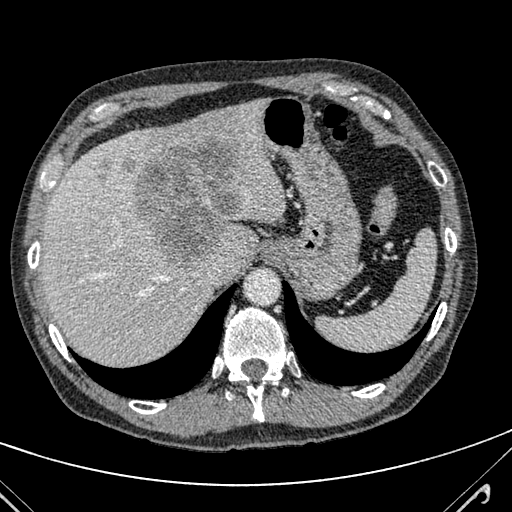

Computed tomography, 512x512 px
<segmentation>
  <hepatic_lesion>l=134, t=136, r=242, b=267; l=125, t=159, r=134, b=168</hepatic_lesion>
  <liver>l=43, t=99, r=285, b=364</liver>
</segmentation>